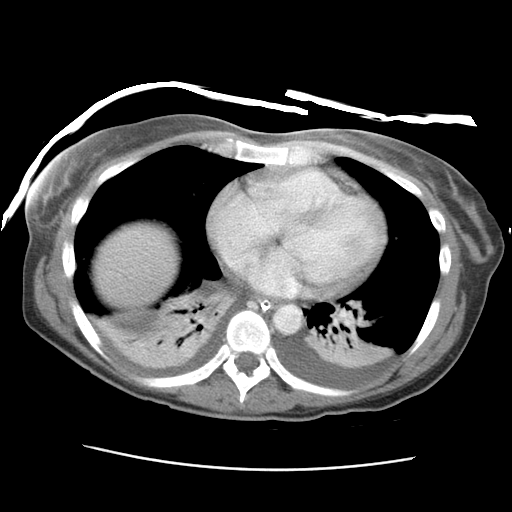
Abdomen | CT
The liver is at bbox=[97, 226, 174, 303].